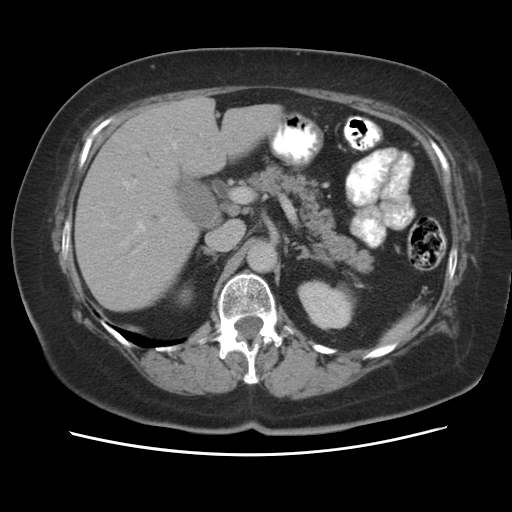 Computed tomography

{"pancreas": ["bbox(247, 166, 376, 273)"]}